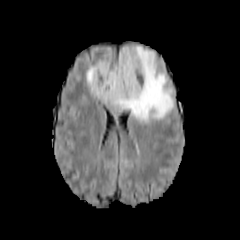
FLAIR MRI.
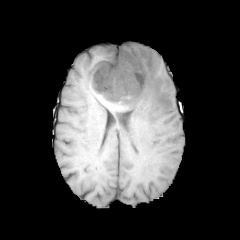
Same slice, T1-weighted MR.
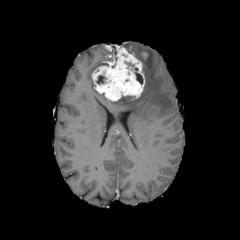
Post-contrast T1-weighted magnetic resonance of the same slice.
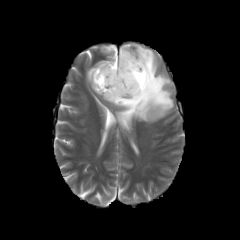
T2-weighted MR.
Enhancing tumor = rect(92, 44, 144, 100).
Non-enhancing tumor core = rect(95, 75, 106, 84); rect(107, 45, 116, 55); rect(135, 72, 143, 84).
Edema = rect(108, 45, 173, 122); rect(87, 63, 97, 92).